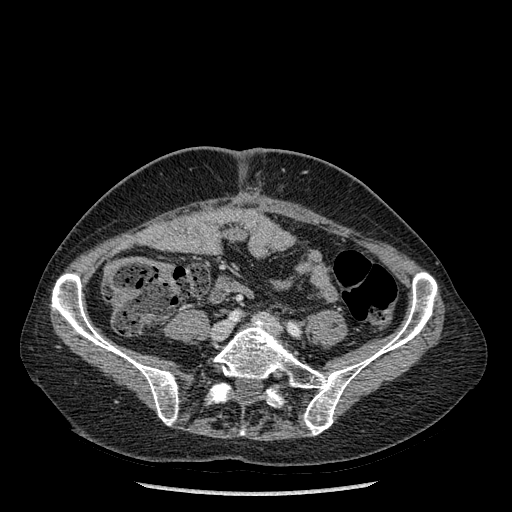
CT
Annotated regions:
• bone: 213,272,437,435; 261,386,283,407; 52,273,178,425; 207,383,233,403